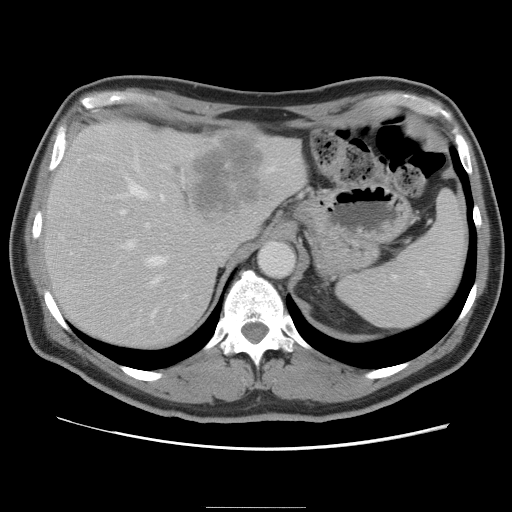
512x512 | Abdomen | CT scan slice
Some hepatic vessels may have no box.
The liver tumor is bounded by (194,136,262,212). 14 hepatic vessel regions are bounded by (116,178,148,197), (120,239,134,248), (151,276,159,283), (120,209,124,213), (151,310,155,316), (147,255,166,264), (70,252,71,253), (133,151,137,168), (145,223,148,226), (159,194,163,199), (78,158,79,160), (59,235,61,236), (96,156,106,159), (182,294,185,297).